Slice index 86, 240x240
FLAIR MR image.
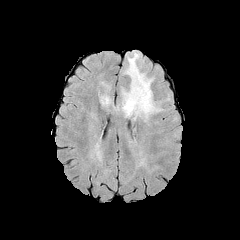
T1-weighted magnetic resonance.
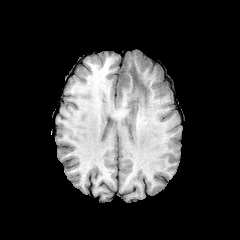
Post-contrast T1-weighted MR.
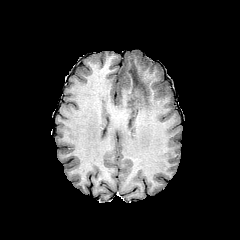
T2-weighted magnetic resonance.
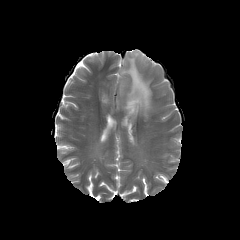
Findings:
* edema: region(120, 51, 155, 120)